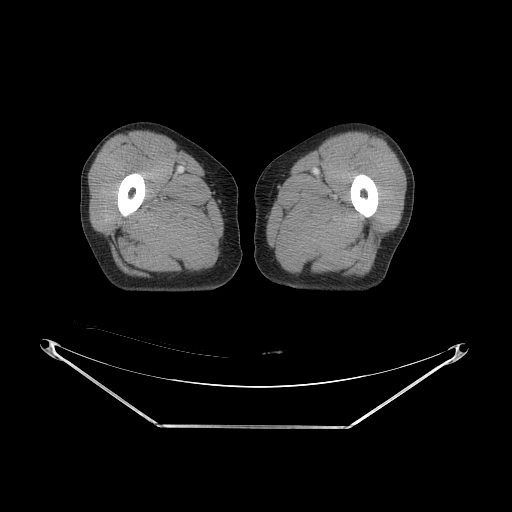

CT image
{
  "bone": [
    "box=[351, 175, 377, 217]",
    "box=[118, 174, 144, 217]"
  ]
}